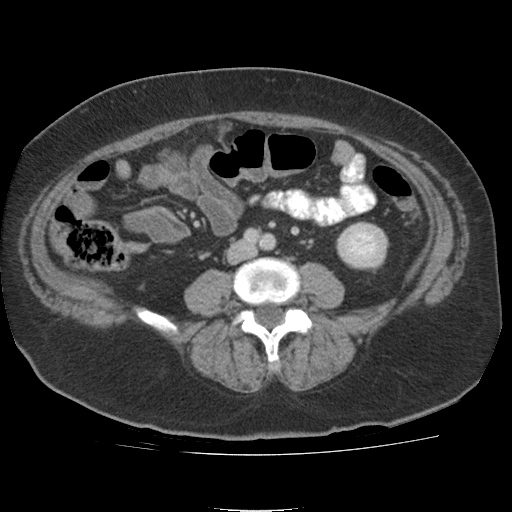

Computed tomography. Abdomen.
Kidney: l=340, t=224, r=385, b=266.